Slice 457 of 771. CT image. Liver. Image size 512x512. 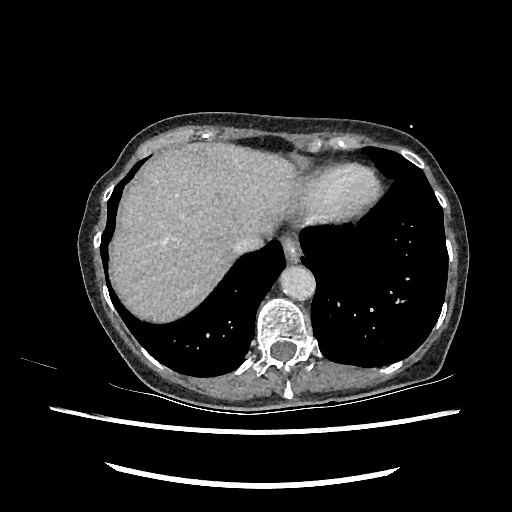

Liver: bounding box 114, 143, 295, 320.